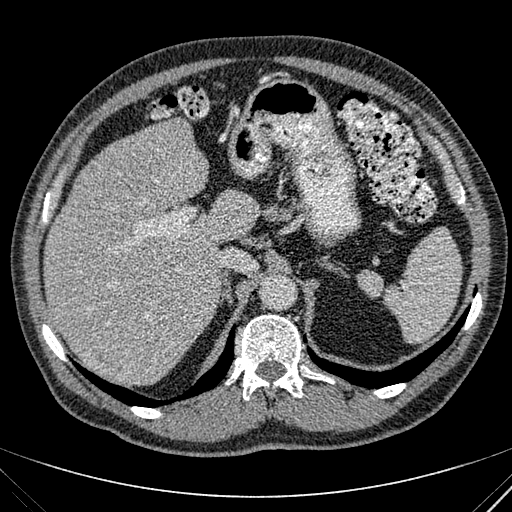
Liver; CT slice
The liver is located at bbox(46, 120, 256, 384). The hepatic lesion appears at bbox(93, 338, 118, 364).